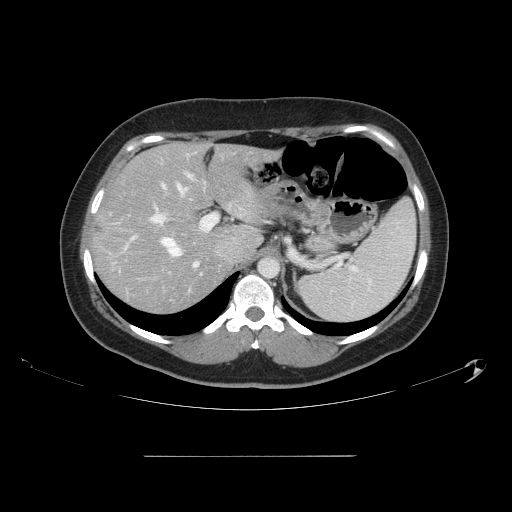

512x512 px. CT slice. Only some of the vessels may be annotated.
Hepatic vessel at 149:214:165:223, 126:244:127:246, 130:237:134:240, 199:214:216:230, 194:262:197:267, 177:184:187:191, 185:173:191:177, 161:238:180:255, 162:184:165:187.
Liver tumor at 94:222:104:235.